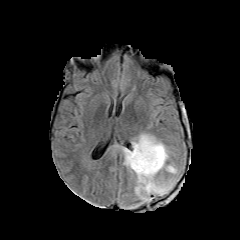
FLAIR MR.
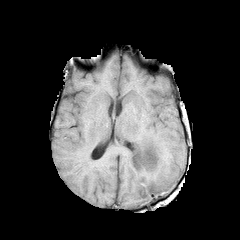
T1-weighted magnetic resonance of the same slice.
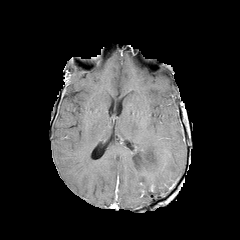
Same slice, post-contrast T1-weighted magnetic resonance.
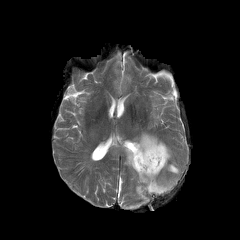
T2-weighted MR image of the same slice.
Brain | 240x240 px
Edema: bounding box rect(114, 132, 180, 208).